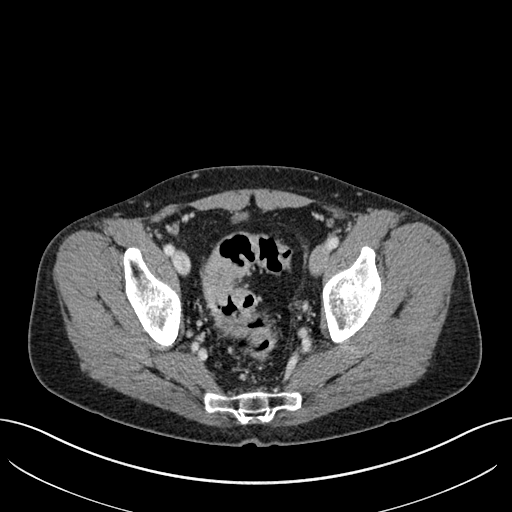
CT | 512x512 px
Findings:
* colon tumor: 203,248,250,321